CT scan slice. Field of view 411 mm wide, 1.50 mm slice spacing. 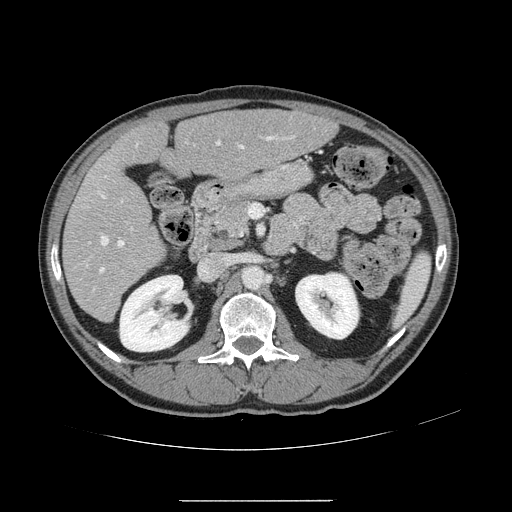

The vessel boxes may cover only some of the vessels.
Annotated regions:
- hepatic vessel: box(82, 262, 87, 267); box(121, 199, 122, 201); box(100, 194, 104, 197); box(101, 235, 107, 245); box(136, 143, 137, 145); box(290, 135, 294, 137); box(217, 141, 219, 144); box(118, 240, 123, 245); box(131, 228, 132, 229); box(266, 137, 275, 140); box(99, 267, 104, 272); box(238, 145, 243, 147)